Head
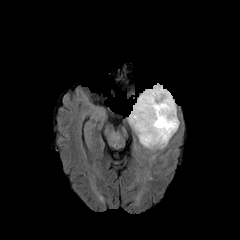
FLAIR MRI.
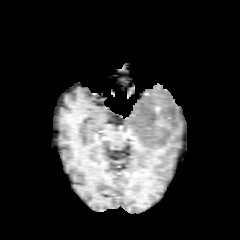
Same slice, T1-weighted MR image.
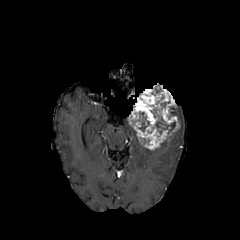
Post-contrast T1-weighted MR image.
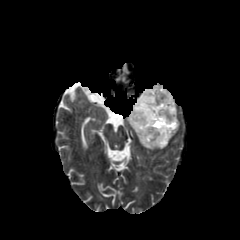
T2-weighted MR image of the same slice.
The enhancing tumor appears at l=129, t=85, r=178, b=149. The edema lies within l=151, t=121, r=180, b=150. 3 non-enhancing tumor core regions are located at l=138, t=112, r=150, b=130; l=168, t=107, r=177, b=118; l=151, t=108, r=175, b=133.